FLAIR MRI.
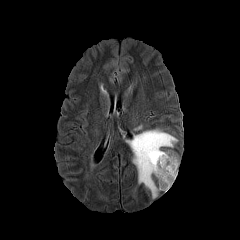
T1-weighted MRI.
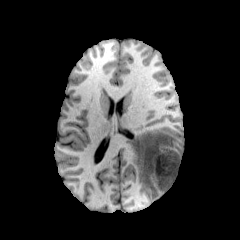
Post-contrast T1-weighted MRI.
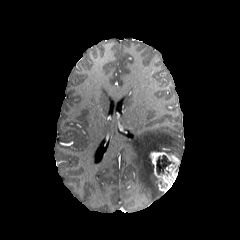
T2-weighted MR.
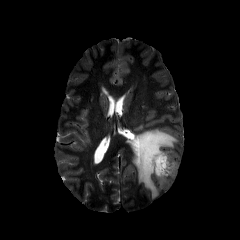
Head.
Edema at x1=126, y1=129, x2=177, y2=199.
Enhancing tumor at x1=149, y1=151, x2=179, y2=191.
Non-enhancing tumor core at x1=156, y1=154, x2=171, y2=176.